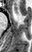 Medial temporal lobe. MR.

Anterior hippocampus: bounding box [x1=14, y1=5, x2=17, y2=12].